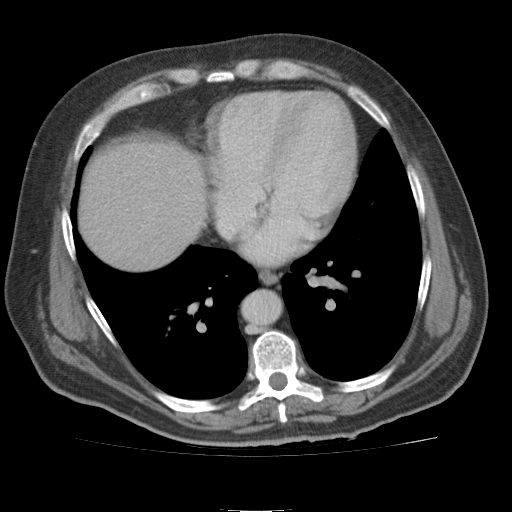
CT image

Annotated regions:
* liver: 83, 131, 207, 268